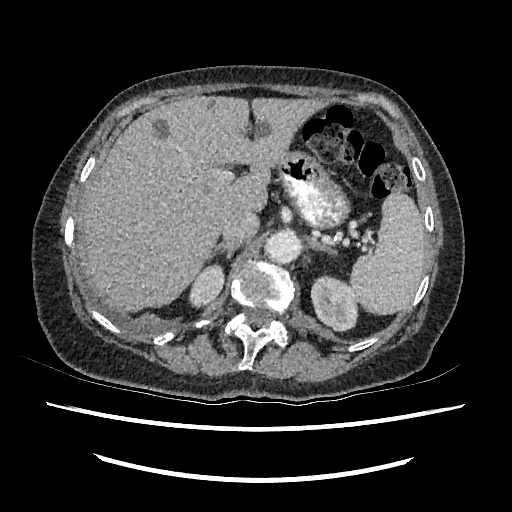

Liver, CT scan slice
<segmentation>
  <liver_lesion>left=256, top=123, right=268, bottom=136; left=153, top=120, right=167, bottom=138</liver_lesion>
  <liver>left=86, top=96, right=325, bottom=312</liver>
  <kidney>left=190, top=266, right=223, bottom=305; left=311, top=277, right=359, bottom=330</kidney>
</segmentation>